Liver, CT image, 512x512 px, Slice 487/816 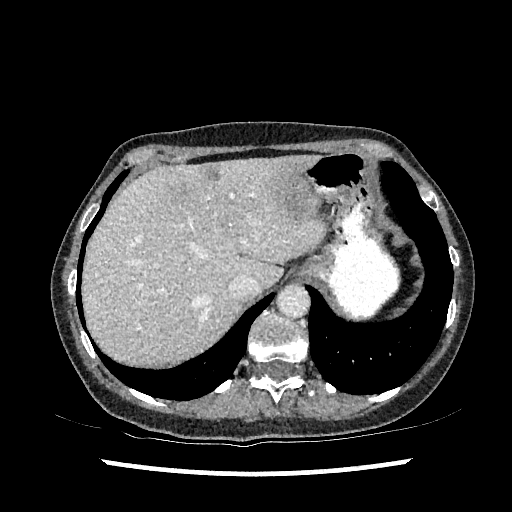
3 focal liver lesion regions are located at bbox=[206, 166, 219, 180]; bbox=[169, 181, 193, 205]; bbox=[274, 160, 316, 221]. The liver is located at bbox=[82, 156, 327, 364].